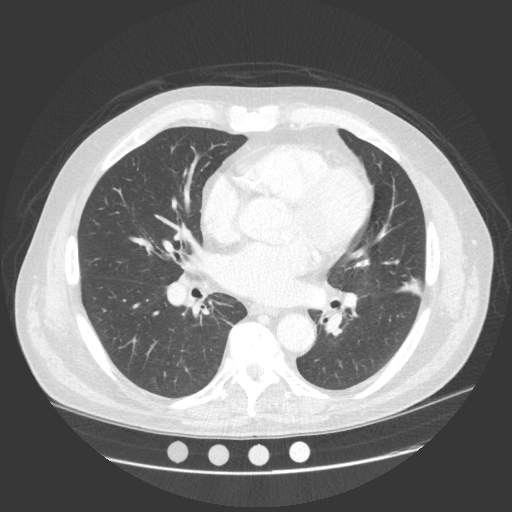

CT image; Lung
<segmentation>
  <lung_tumor>395 276 423 297</lung_tumor>
</segmentation>